CT slice
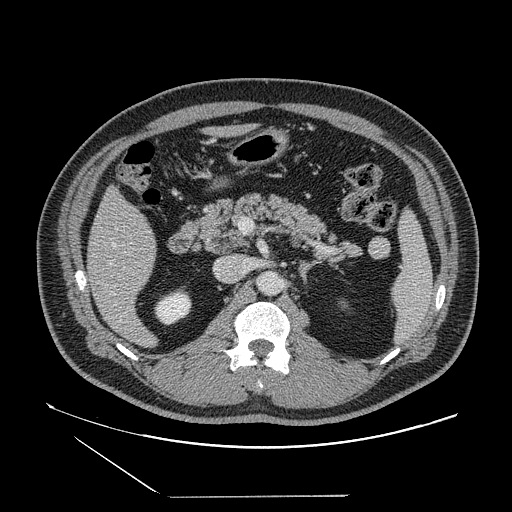

Pancreatic tumor — (left=211, top=234, right=233, bottom=253).
Pancreas — (left=194, top=192, right=362, bottom=257).